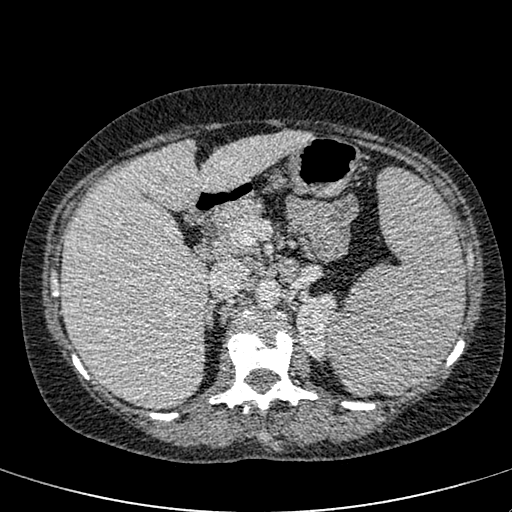 Computed tomography
Segmented structures:
• kidney: box=[297, 294, 335, 359]
• liver: box=[62, 132, 313, 407]